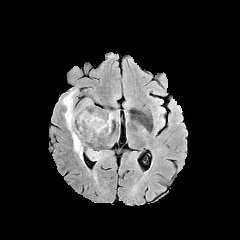
FLAIR magnetic resonance.
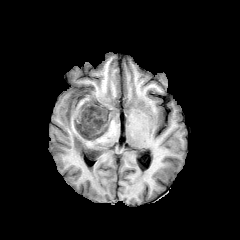
T1-weighted MR image of the same slice.
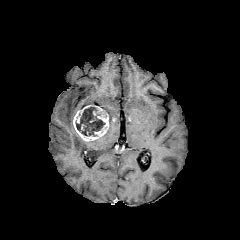
Post-contrast T1-weighted MRI of the same slice.
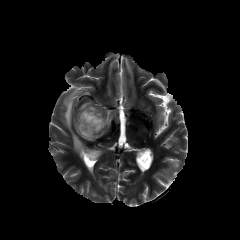
Same slice, T2-weighted MRI.
Head
The enhancing tumor appears at 73, 105, 109, 140. 3 edema regions are bounded by 108, 110, 119, 132; 61, 88, 83, 159; 87, 148, 103, 160. The non-enhancing tumor core appears at 76, 105, 105, 135.